Thorax. Slice index 154. CT image. 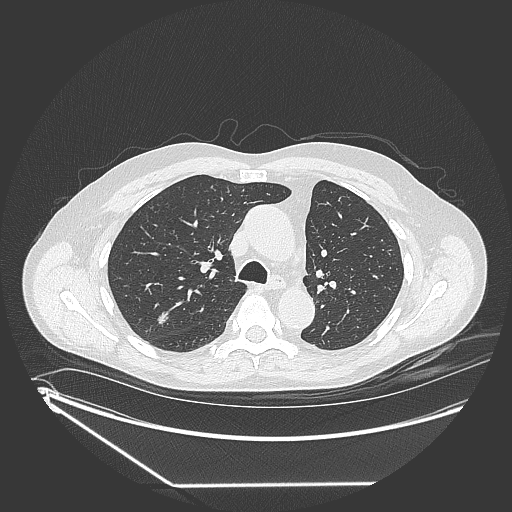 {"lung_tumor": [{"x1": 157, "y1": 312, "x2": 167, "y2": 323}]}